Image width 700 mm | CT | Slice 191 of 536 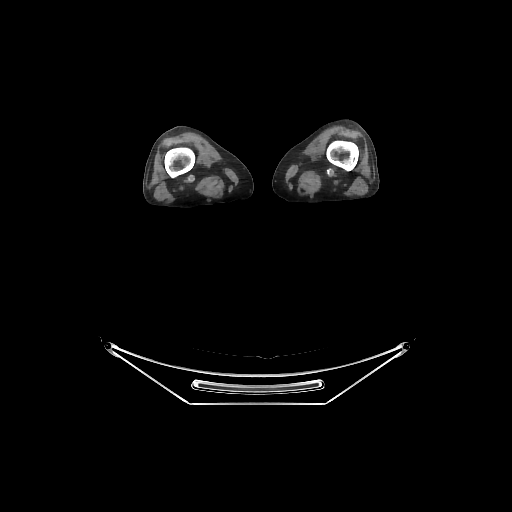
2 bone regions appear at 326, 141, 358, 170; 164, 148, 194, 177.